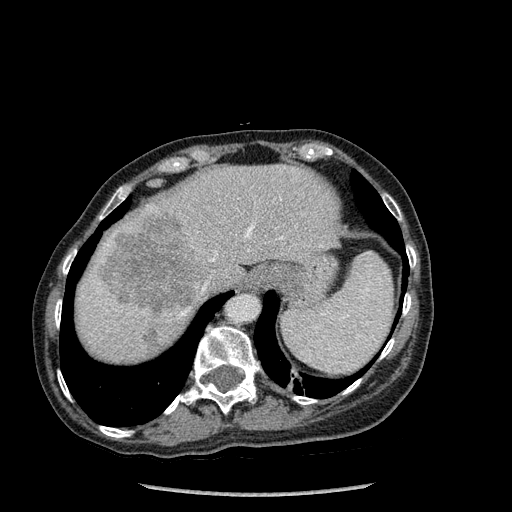 Abdomen; CT
lung: x1=254 y1=291 x2=362 y2=398, x1=60 y1=198 x2=228 y2=426, x1=350 y1=171 x2=407 y2=286 | liver: x1=75 y1=164 x2=344 y2=364 | bone: x1=99 y1=426 x2=132 y2=437, x1=62 y1=249 x2=76 y2=274, x1=164 y1=326 x2=261 y2=414, x1=382 y1=195 x2=401 y2=220, x1=402 y1=293 x2=411 y2=315, x1=293 y1=396 x2=316 y2=404, x1=54 y1=299 x2=61 y2=327, x1=57 y1=370 x2=70 y2=400, x1=99 y1=187 x2=126 y2=219, x1=406 y1=245 x2=416 y2=267, x1=380 y1=338 x2=394 y2=359, x1=343 y1=379 x2=361 y2=394 | hepatic lesion: x1=145 y1=329 x2=157 y2=349, x1=99 y1=213 x2=206 y2=314